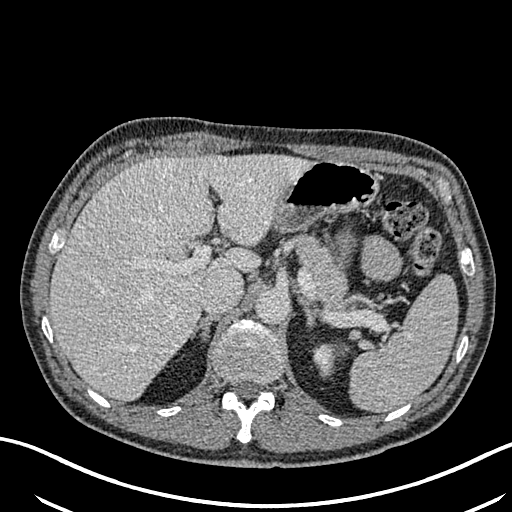 Abdomen, Computed tomography
Segmented structures:
- liver: left=50, top=155, right=311, bottom=400
- kidney: left=315, top=349, right=329, bottom=363